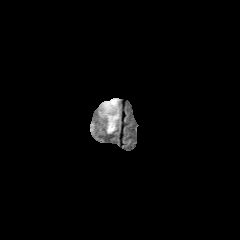
FLAIR MR.
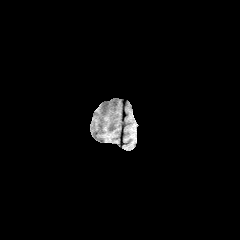
Same slice, T1-weighted MRI.
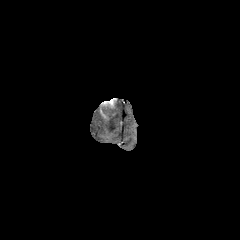
Post-contrast T1-weighted magnetic resonance of the same slice.
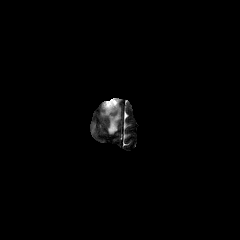
T2-weighted magnetic resonance.
Brain
<segmentation>
  <edema>box(106, 98, 120, 133)</edema>
  <enhancing_tumor>box(100, 98, 116, 119)</enhancing_tumor>
</segmentation>